Computed tomography 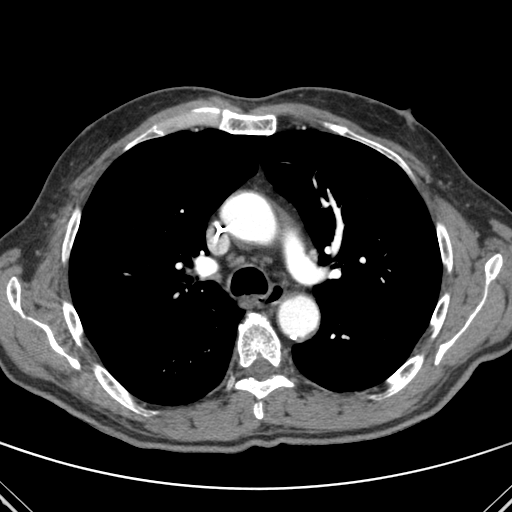
Lung: bounding box (x1=69, y1=129, x2=441, y2=405).
Bone: bounding box (x1=62, y1=209, x2=79, y2=261), (x1=437, y1=223, x2=452, y2=271), (x1=353, y1=135, x2=406, y2=167), (x1=6, y1=277, x2=24, y2=317), (x1=94, y1=365, x2=141, y2=412), (x1=326, y1=124, x2=352, y2=134), (x1=32, y1=319, x2=79, y2=369), (x1=195, y1=107, x2=276, y2=134), (x1=63, y1=302, x2=82, y2=345), (x1=237, y1=313, x2=282, y2=367), (x1=228, y1=374, x2=294, y2=418), (x1=435, y1=254, x2=502, y2=364), (x1=125, y1=126, x2=162, y2=149), (x1=431, y1=294, x2=449, y2=337), (x1=387, y1=355, x2=423, y2=395).